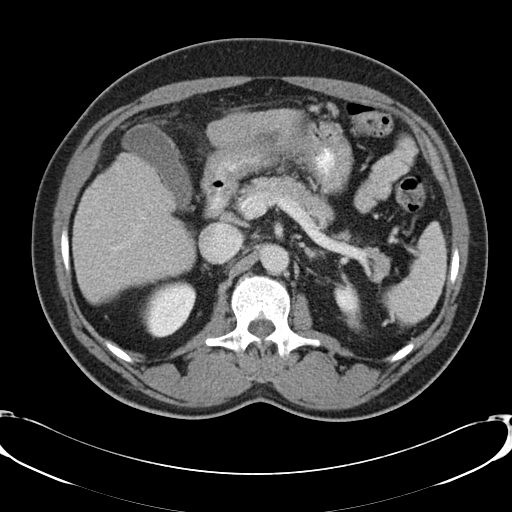 CT image, Abdomen

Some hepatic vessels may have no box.
2 hepatic vessel regions are located at <bbox>141, 217, 143, 218</bbox>, <bbox>137, 225, 140, 228</bbox>.